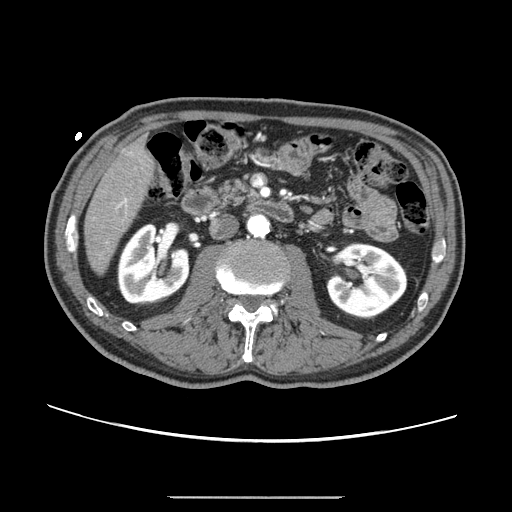

CT scan slice
The pancreas is at left=221, top=181, right=256, bottom=205.